CT, Liver, Image size 512x512, Slice 409/826
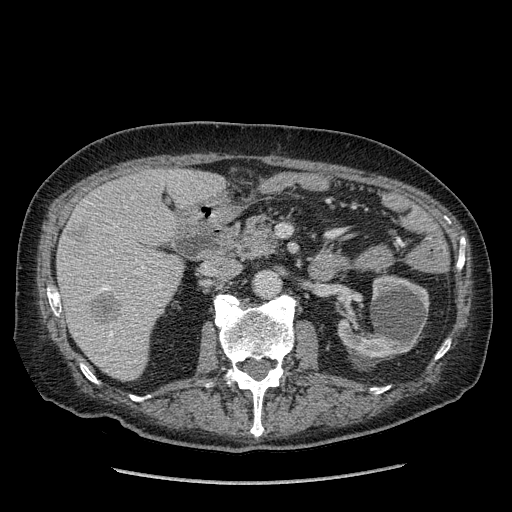
Segmented structures:
* kidney: x1=372, y1=276, x2=428, y2=311; x1=338, y1=308, x2=418, y2=357
* liver lesion: x1=90, y1=291, x2=120, y2=324; x1=72, y1=225, x2=87, y2=238
* liver: x1=57, y1=169, x2=225, y2=380